Abdomen. CT scan slice.

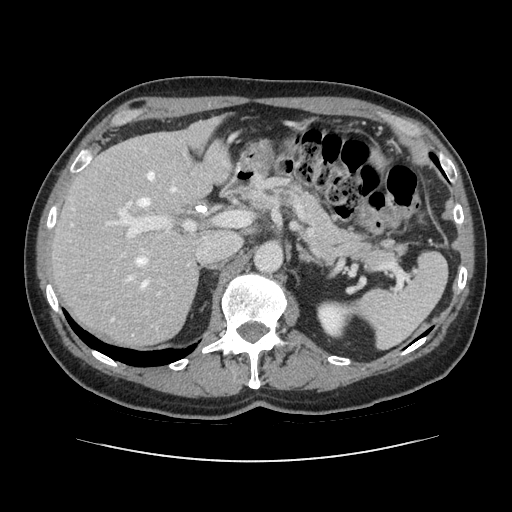 Pancreas = bbox=[251, 178, 394, 266].